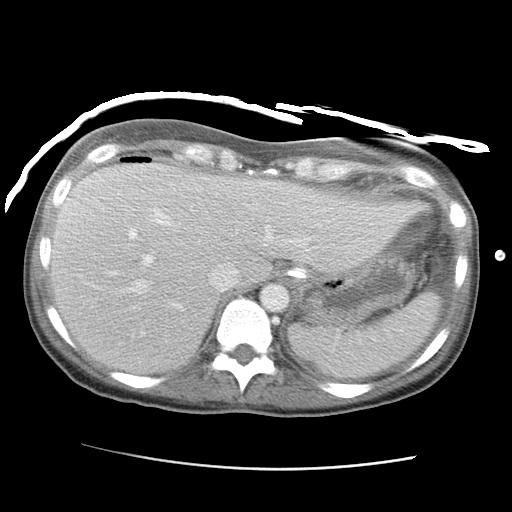 Abdomen; CT image

liver:
  - [48,163,426,375]